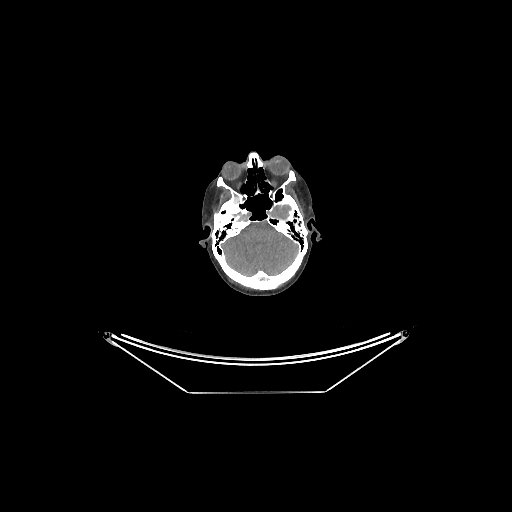
CT scan slice; Head
{"brain": ["bbox(220, 219, 299, 276)", "bbox(231, 211, 251, 221)", "bbox(266, 204, 291, 222)"]}